Computed tomography. Abdomen.

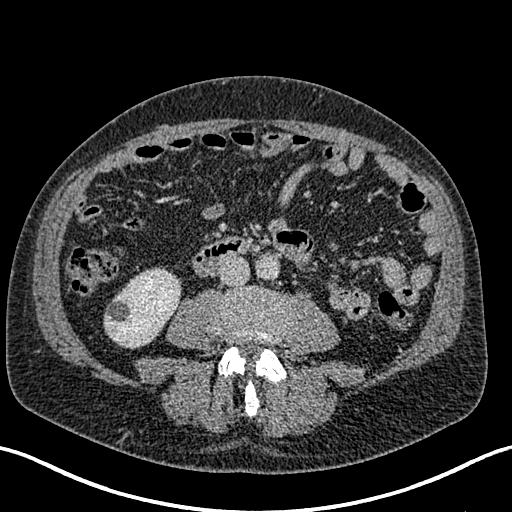
The kidney lies within 103,270,179,347.